Thorax, Computed tomography, 512x512, Field of view 344x344 mm

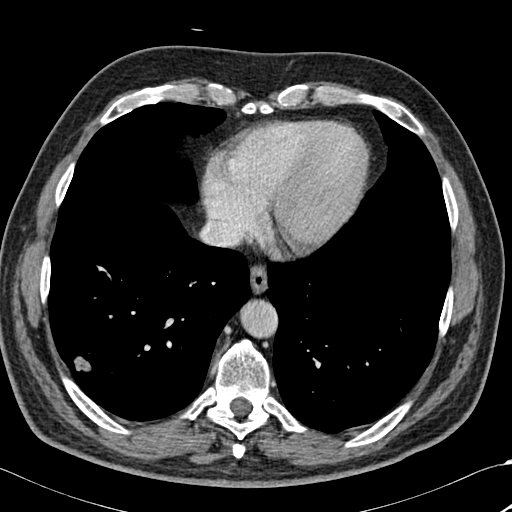 Lung: bounding box bbox=[48, 102, 251, 421]; bbox=[266, 110, 451, 433].
Bone: bounding box bbox=[243, 103, 271, 113]; bbox=[443, 178, 457, 227]; bbox=[184, 340, 304, 439]; bbox=[40, 257, 50, 299]; bbox=[101, 85, 184, 123]; bbox=[278, 87, 293, 102]; bbox=[63, 378, 127, 433]; bbox=[233, 444, 244, 457]; bbox=[346, 404, 409, 446]; bbox=[439, 291, 452, 333]; bbox=[56, 164, 73, 204]; bbox=[361, 95, 422, 133].